CT | Image width 400 mm | Slice 560/629
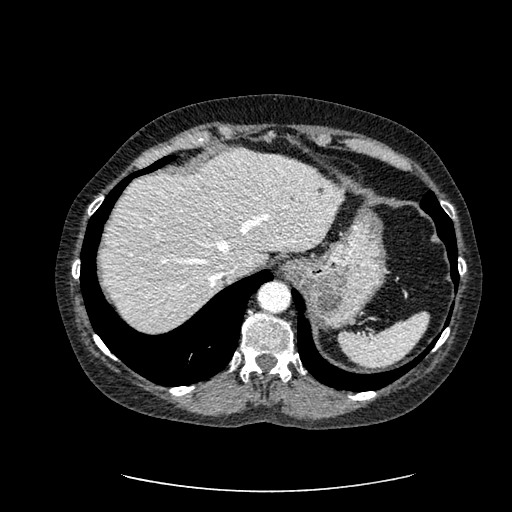
Liver lesion = bbox(316, 186, 323, 195).
Liver = bbox(100, 149, 338, 331).